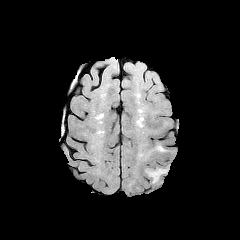
FLAIR MRI.
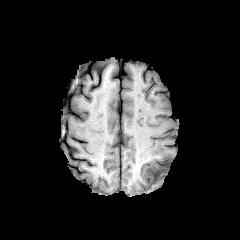
T1-weighted magnetic resonance.
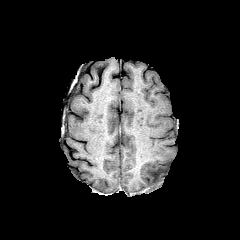
Same slice, post-contrast T1-weighted MRI.
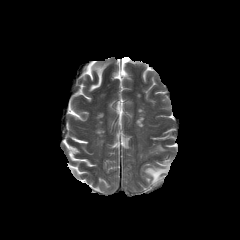
T2-weighted MR image.
240x240 px
<segmentation>
  <edema>(left=146, top=168, right=167, bottom=182)</edema>
</segmentation>